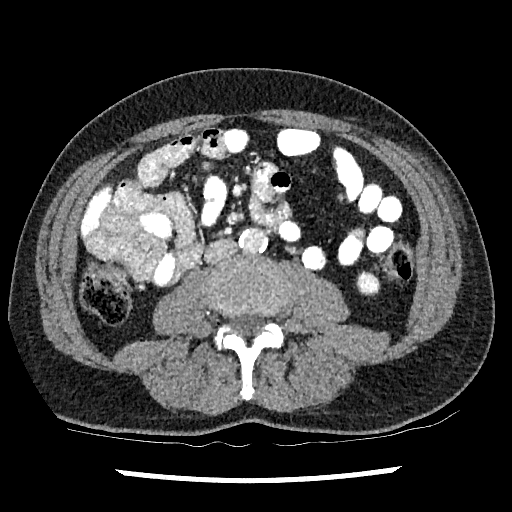
Abdomen; Image size 512x512; CT

The kidney is located at (359,274,377,291).